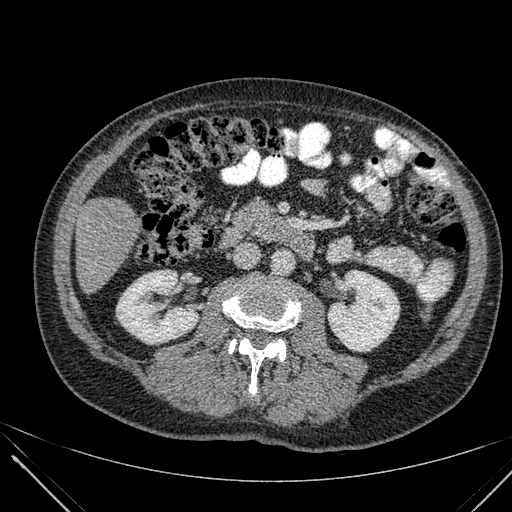

Image size 512x512. CT scan slice.
kidney:
  - 116:270:197:343
  - 328:271:399:351
liver:
  - 76:197:141:293